FLAIR MRI.
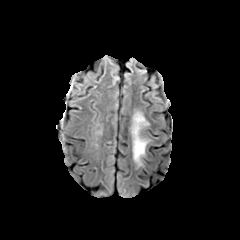
T1-weighted MRI.
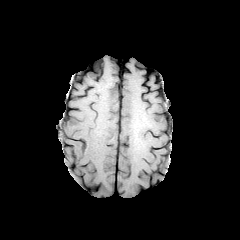
Post-contrast T1-weighted MR.
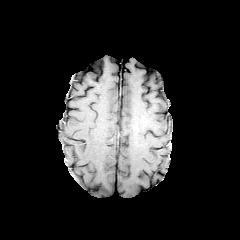
T2-weighted magnetic resonance.
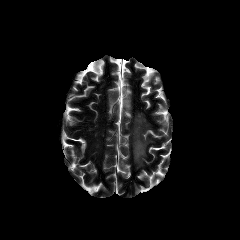
edema:
  - l=132, t=138, r=147, b=165
  - l=135, t=115, r=143, b=122